CT
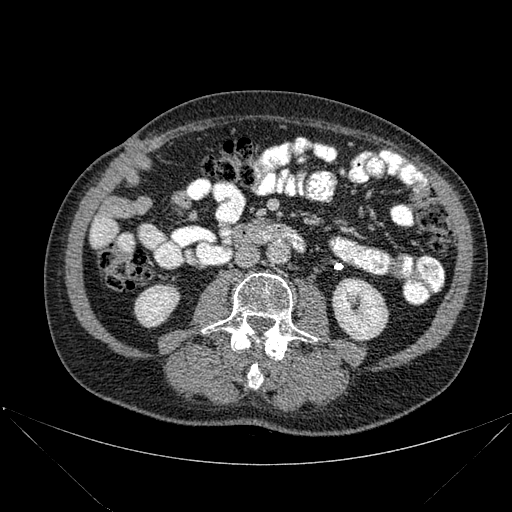
kidney:
  - [x1=333, y1=279, x2=387, y2=340]
  - [x1=135, y1=285, x2=178, y2=326]
bone:
  - [x1=202, y1=273, x2=317, y2=359]
  - [x1=248, y1=363, x2=262, y2=388]